Field of view 351 mm wide, 1.00 mm slice spacing, Liver, CT 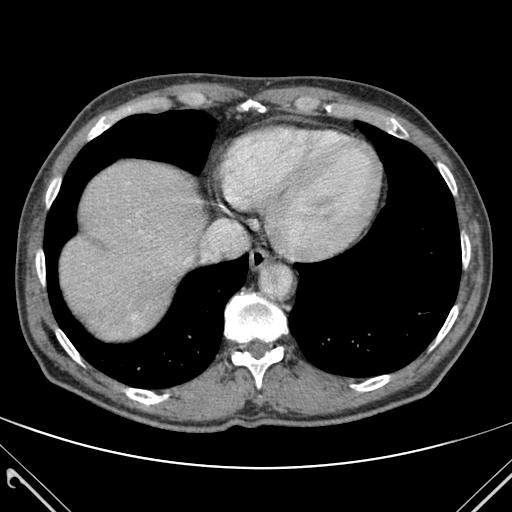 Lung: [x1=289, y1=121, x2=461, y2=376], [x1=44, y1=110, x2=247, y2=388].
Liver: [x1=60, y1=161, x2=203, y2=340].
Bone: [x1=225, y1=293, x2=286, y2=342], [x1=461, y1=236, x2=469, y2=265], [x1=438, y1=163, x2=456, y2=193], [x1=89, y1=117, x2=111, y2=138], [x1=381, y1=118, x2=405, y2=136], [x1=240, y1=100, x2=265, y2=111], [x1=36, y1=250, x2=44, y2=284], [x1=232, y1=347, x2=282, y2=387], [x1=126, y1=388, x2=167, y2=404], [x1=46, y1=177, x2=60, y2=207], [x1=436, y1=306, x2=457, y2=343], [x1=351, y1=375, x2=388, y2=390], [x1=56, y1=328, x2=81, y2=363].